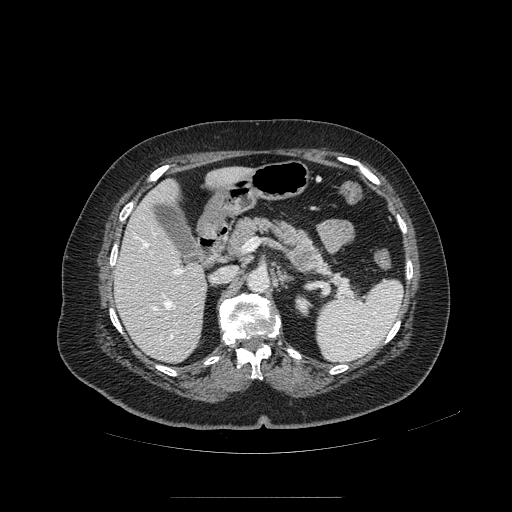
Abdomen, CT image, Image size 512x512
The pancreas is located at 227 216 334 278. The pancreatic tumor is bounded by 291 248 315 270.